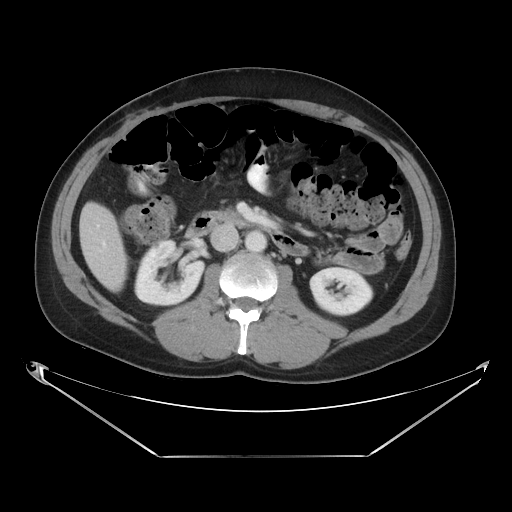
Image size 512x512, Computed tomography, Abdomen
The pancreas is located at box=[218, 211, 230, 218].